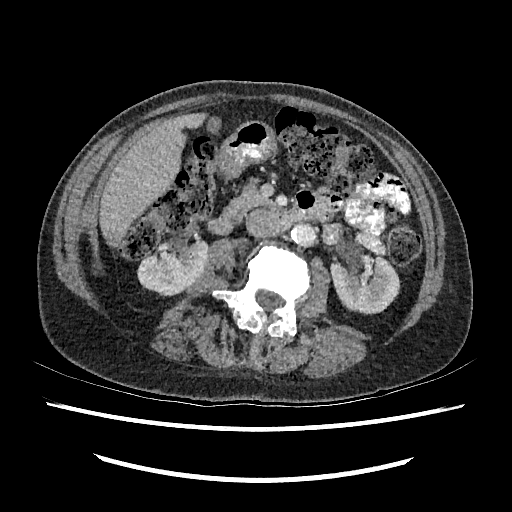

Image size 512x512 | CT image | Abdomen

The liver is at x1=100, y1=114, x2=204, y2=244. 2 kidney regions are bounded by x1=331, y1=257, x2=399, y2=312; x1=138, y1=243, x2=207, y2=294. 2 focal liver lesion regions appear at x1=110, y1=233, x2=121, y2=246; x1=142, y1=141, x2=152, y2=151.